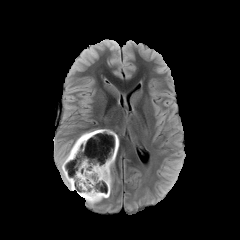
FLAIR MRI.
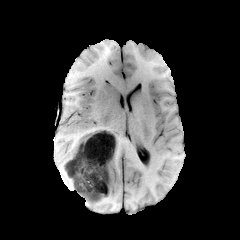
T1-weighted MR image.
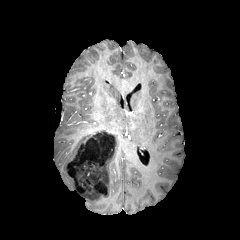
Same slice, post-contrast T1-weighted MR.
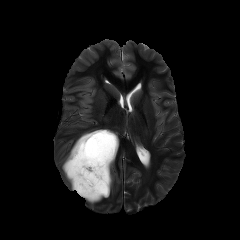
T2-weighted MRI.
Edema: {"x1": 80, "y1": 155, "x2": 115, "y2": 204}, {"x1": 61, "y1": 142, "x2": 75, "y2": 189}.
Non-enhancing tumor core: {"x1": 64, "y1": 129, "x2": 113, "y2": 199}.